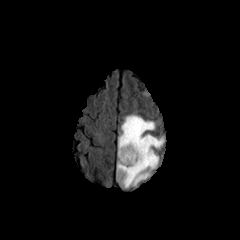
FLAIR MR image.
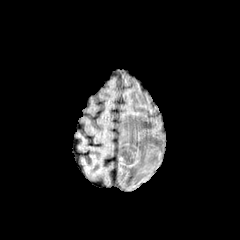
T1-weighted MR.
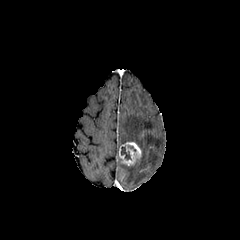
Post-contrast T1-weighted MR image.
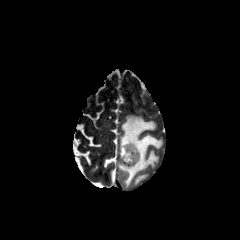
T2-weighted MR image.
Image size 240x240
The edema is at [117, 114, 163, 188]. The non-enhancing tumor core is at [121, 147, 131, 160]. The enhancing tumor is bounded by [118, 142, 141, 166].